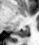

MRI slice. Hippocampus. 39x45 px. Posterior hippocampus = 17:27:28:37.